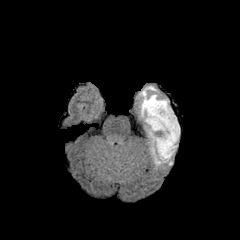
FLAIR MR.
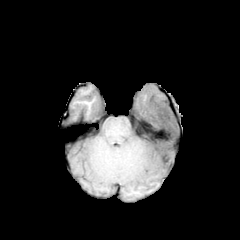
T1-weighted MRI.
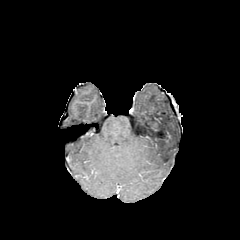
Same slice, post-contrast T1-weighted MRI.
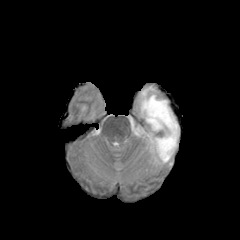
T2-weighted MR image of the same slice.
Head
The non-enhancing tumor core is bounded by {"x1": 154, "y1": 111, "x2": 166, "y2": 124}. The edema appears at {"x1": 138, "y1": 86, "x2": 179, "y2": 165}.